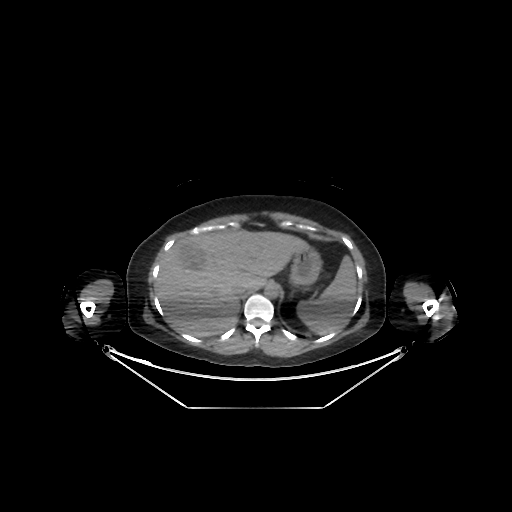

512x512. CT scan slice. liver: [153,226,304,338]